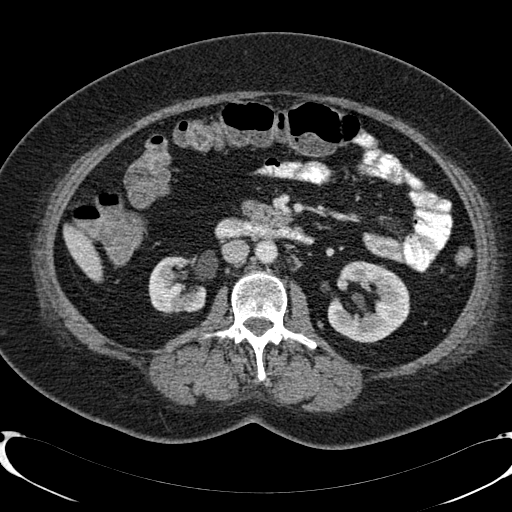
Computed tomography
* liver: left=63, top=225, right=101, bottom=280
* kidney: left=328, top=262, right=408, bottom=341; left=149, top=257, right=205, bottom=311